FLAIR MRI.
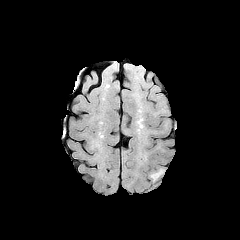
T1-weighted MR.
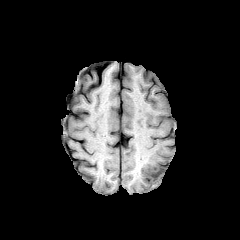
Post-contrast T1-weighted magnetic resonance.
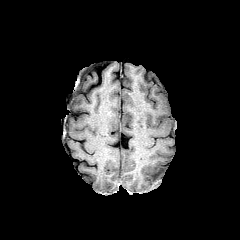
T2-weighted MRI.
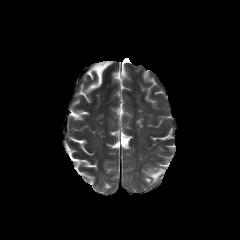
Annotated regions:
• edema: [150, 168, 164, 181]